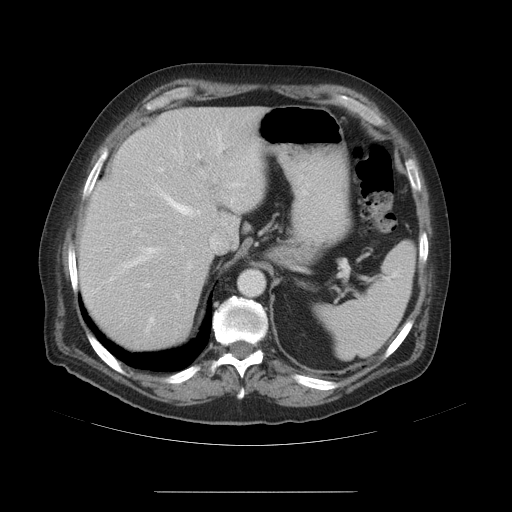

Computed tomography, Liver, 512x512 px
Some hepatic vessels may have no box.
partial: true
liver_tumor:
  - rect(83, 291, 96, 311)
  - rect(119, 280, 134, 293)
hepatic_vessel:
  # 15 of 16 shown
  - rect(110, 278, 114, 279)
  - rect(159, 168, 163, 171)
  - rect(222, 223, 225, 224)
  - rect(196, 210, 199, 213)
  - rect(146, 284, 148, 285)
  - rect(146, 317, 154, 329)
  - rect(171, 150, 175, 152)
  - rect(130, 203, 133, 205)
  - rect(179, 231, 181, 232)
  - rect(133, 227, 138, 233)
  - rect(200, 171, 204, 176)
  - rect(216, 129, 222, 150)
  - rect(123, 248, 159, 269)
  - rect(197, 153, 200, 157)
  - rect(160, 191, 192, 216)